512x512. CT slice.
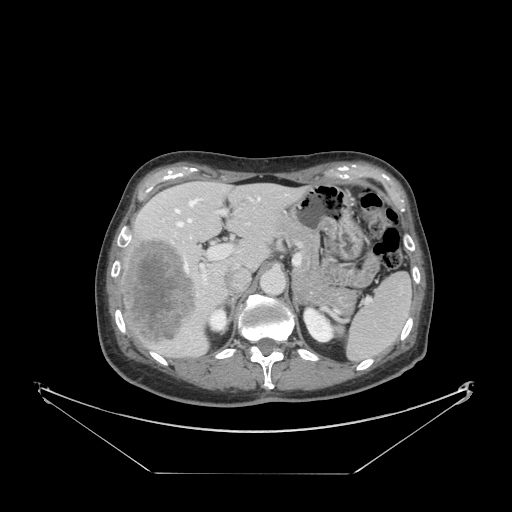
Spleen: bounding box (left=347, top=273, right=411, bottom=361).